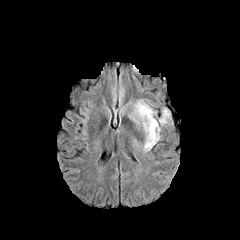
FLAIR MR image.
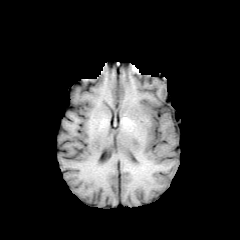
Same slice, T1-weighted magnetic resonance.
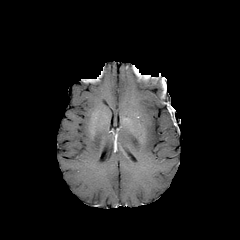
Same slice, post-contrast T1-weighted MR.
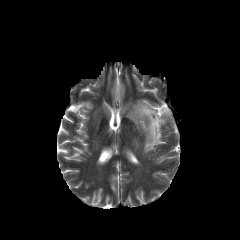
Same slice, T2-weighted MR.
Image size 240x240
<segmentation>
  <edema>128 99 161 153, 158 107 171 126</edema>
</segmentation>